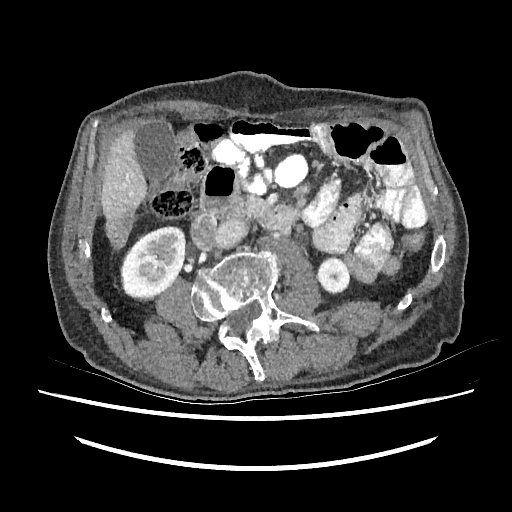
Computed tomography
Annotated regions:
* focal liver lesion: 111:207:132:247
* liver: 101:129:146:244
* kidney: 318:259:348:291, 122:227:184:296